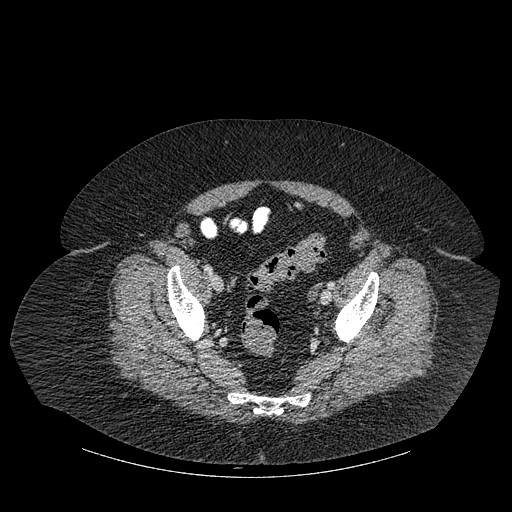 CT scan slice. {"bone": [{"x1": 335, "y1": 272, "x2": 378, "y2": 342}, {"x1": 167, "y1": 266, "x2": 204, "y2": 340}, {"x1": 228, "y1": 393, "x2": 310, "y2": 414}]}